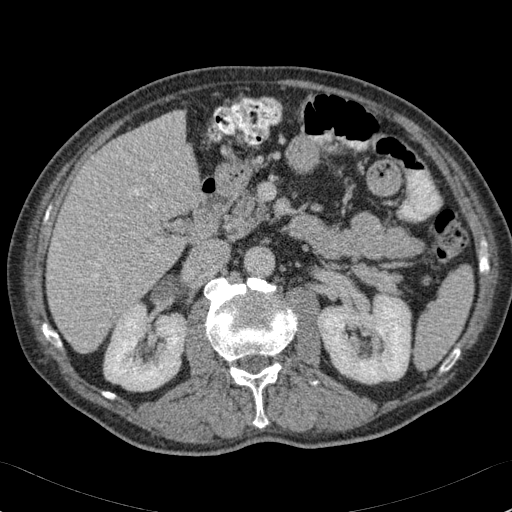

Abdomen | CT

Liver = rect(47, 112, 197, 353).
Kidney = rect(104, 304, 186, 390); rect(317, 293, 410, 383).